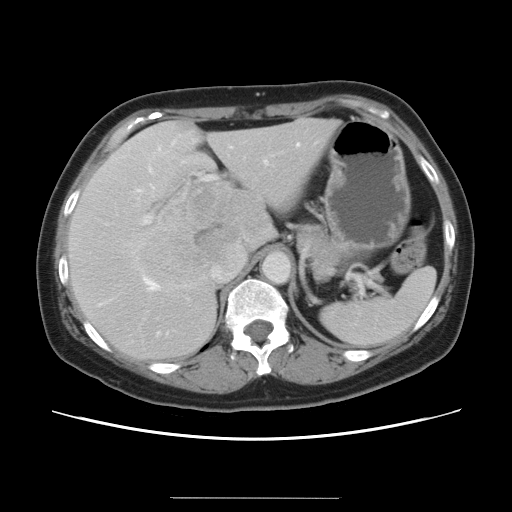
CT image. 512x512 px.
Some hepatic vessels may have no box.
<segmentation>
  <hepatic_vessel><box>263,160,266,164</box>, <box>143,216,151,223</box>, <box>149,168,151,172</box>, <box>192,139,196,142</box>, <box>136,190,140,192</box>, <box>297,144,298,146</box>, <box>211,268,219,277</box>, <box>156,332,159,335</box>, <box>144,278,159,290</box>, <box>150,185,153,188</box>, <box>200,176,215,181</box>, <box>98,303,101,306</box></hepatic_vessel>
  <liver_tumor><box>138,184,260,282</box></liver_tumor>
</segmentation>